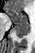 35x53 | MRI slice

<segmentation>
  <anterior_hippocampus>bbox=[6, 8, 28, 23]</anterior_hippocampus>
  <posterior_hippocampus>bbox=[15, 24, 28, 37]</posterior_hippocampus>
</segmentation>